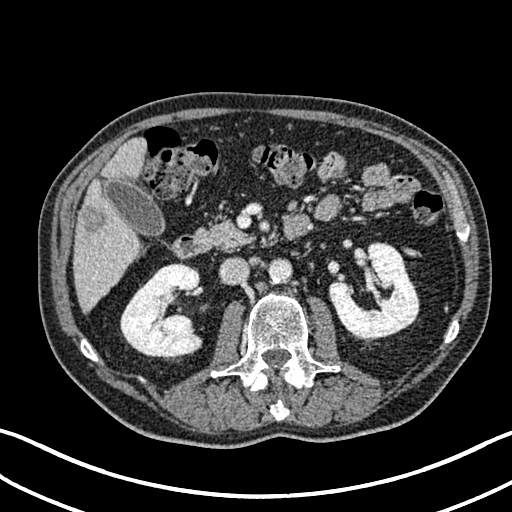 CT image | Image size 512x512
The hepatic lesion is at left=83, top=207, right=105, bottom=231. 2 kidney regions are located at left=121, top=264, right=201, bottom=356; left=330, top=243, right=418, bottom=337. 2 liver regions appear at left=74, top=178, right=138, bottom=312; left=100, top=138, right=145, bottom=180.